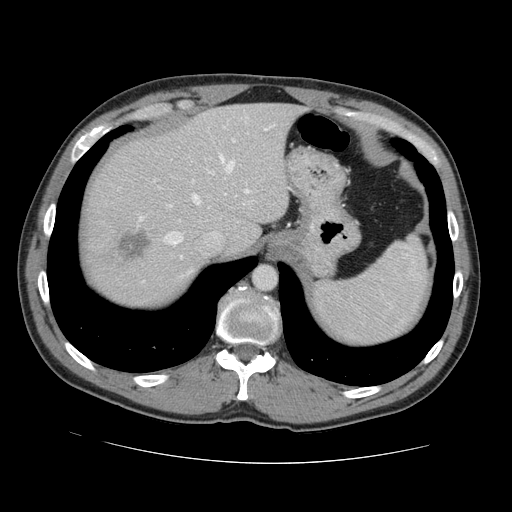 Computed tomography

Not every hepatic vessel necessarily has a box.
liver tumor: (x1=118, y1=227, x2=149, y2=261) | [15/24] hepatic vessel: (x1=179, y1=255, x2=182, y2=258), (x1=164, y1=232, x2=182, y2=244), (x1=151, y1=179, x2=155, y2=181), (x1=204, y1=158, x2=209, y2=161), (x1=206, y1=169, x2=213, y2=173), (x1=219, y1=153, x2=233, y2=172), (x1=264, y1=123, x2=275, y2=129), (x1=206, y1=130, x2=208, y2=133), (x1=223, y1=124, x2=226, y2=128), (x1=243, y1=201, x2=250, y2=204), (x1=139, y1=216, x2=143, y2=220), (x1=245, y1=118, x2=246, y2=123), (x1=192, y1=194, x2=200, y2=204), (x1=166, y1=204, x2=170, y2=207), (x1=244, y1=189, x2=249, y2=192)